Image width 240 mm, Brain
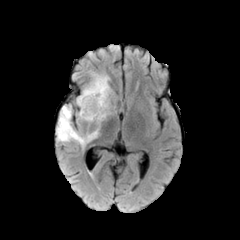
FLAIR MRI.
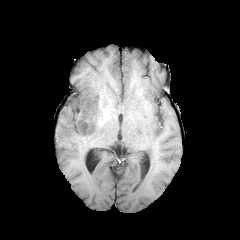
T1-weighted MR image.
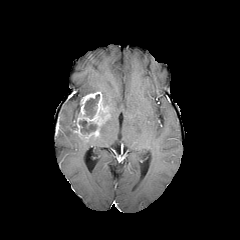
Post-contrast T1-weighted MRI of the same slice.
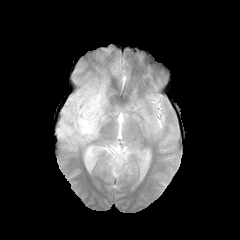
Same slice, T2-weighted magnetic resonance.
Segmented structures:
- edema: (x1=56, y1=97, x2=96, y2=149), (x1=78, y1=72, x2=113, y2=125)
- enhancing tumor: (x1=74, y1=92, x2=103, y2=139)
- non-enhancing tumor core: (x1=79, y1=119, x2=102, y2=133), (x1=84, y1=94, x2=99, y2=117)